CT. Slice index 83. Image width 335 mm.

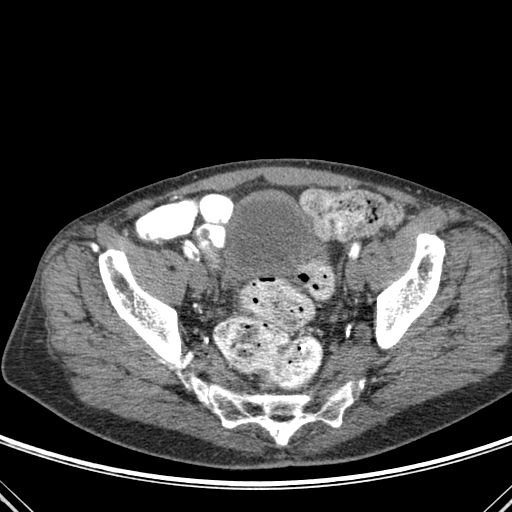 {
  "bone": [
    "bbox(358, 379, 364, 389)",
    "bbox(187, 373, 353, 445)",
    "bbox(375, 233, 444, 348)",
    "bbox(99, 249, 192, 374)"
  ]
}